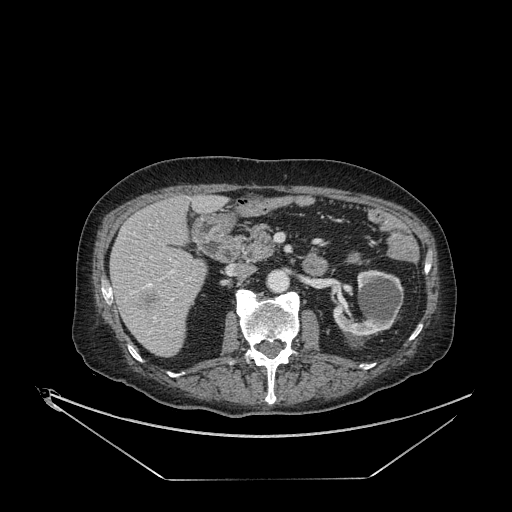

Computed tomography | 512x512 px
<segmentation>
  <focal_liver_lesion>{"x1": 139, "y1": 291, "x2": 159, "y2": 311}</focal_liver_lesion>
  <kidney>{"x1": 357, "y1": 270, "x2": 402, "y2": 293}, {"x1": 321, "y1": 278, "x2": 398, "y2": 335}</kidney>
  <liver>{"x1": 110, "y1": 194, "x2": 226, "y2": 357}</liver>
</segmentation>